FLAIR MR image.
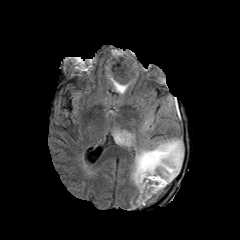
T1-weighted MR.
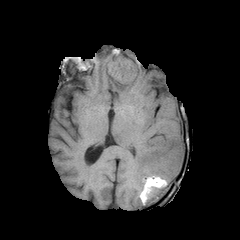
Post-contrast T1-weighted magnetic resonance.
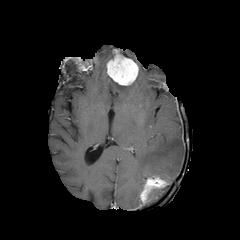
T2-weighted magnetic resonance.
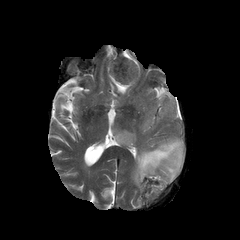
Brain
Annotated regions:
* non-enhancing tumor core: left=109, top=55, right=137, bottom=82
* edema: left=117, top=137, right=133, bottom=147; left=132, top=137, right=184, bottom=192; left=109, top=77, right=129, bottom=93
* enhancing tumor: left=108, top=61, right=134, bottom=85; left=140, top=176, right=166, bottom=201